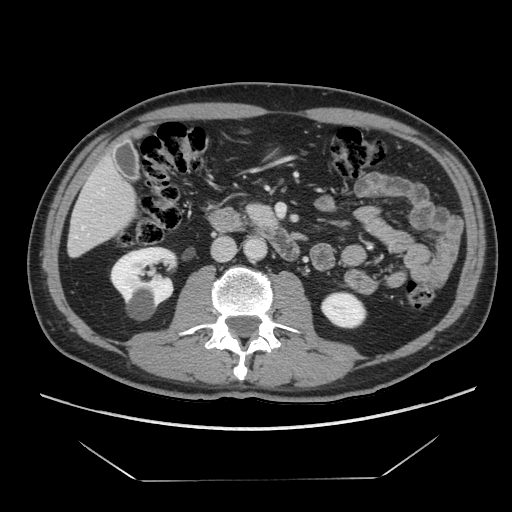 CT image | 512x512 px
• pancreas: 247, 204, 275, 225